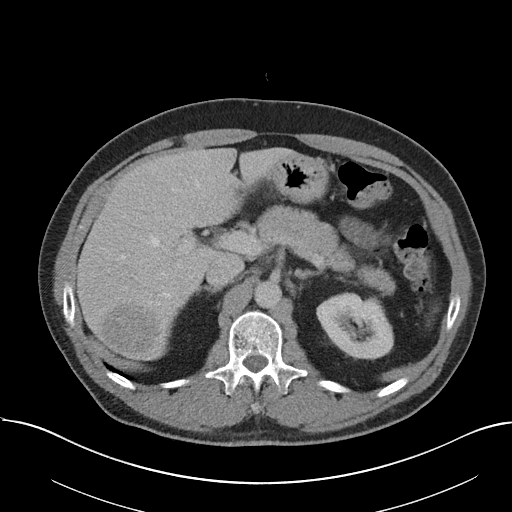 512x512 px. Liver. CT image. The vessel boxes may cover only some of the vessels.
Hepatic vessel = left=172, top=242, right=192, bottom=256; left=117, top=255, right=125, bottom=259; left=150, top=234, right=158, bottom=246; left=177, top=260, right=181, bottom=266; left=172, top=188, right=173, bottom=190; left=195, top=181, right=198, bottom=186; left=163, top=293, right=169, bottom=297.
Liver tumor = left=100, top=305, right=161, bottom=353.